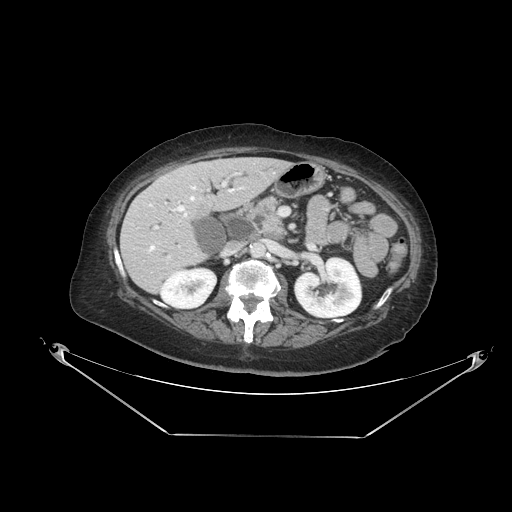

CT image
pancreas: x1=249, y1=197, x2=283, y2=231